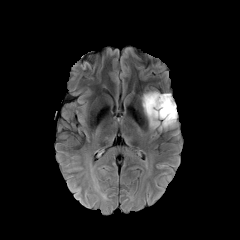
FLAIR magnetic resonance.
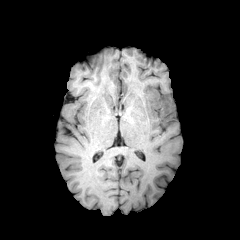
Same slice, T1-weighted magnetic resonance.
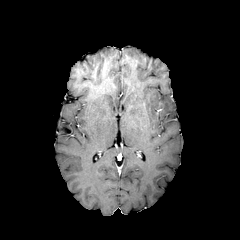
Same slice, post-contrast T1-weighted MR.
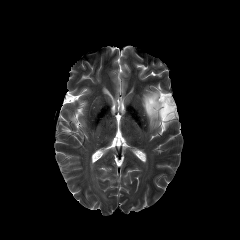
T2-weighted MR image of the same slice.
• edema: x1=142, y1=91, x2=177, y2=130
• non-enhancing tumor core: x1=152, y1=96, x2=173, y2=123